Image size 240x240; Field of view 240 mm wide, 1.00 mm slice spacing
FLAIR MRI.
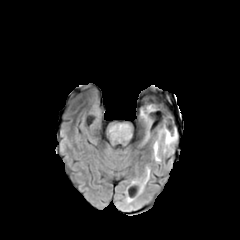
T1-weighted MRI.
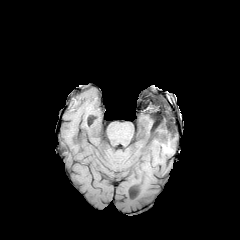
Post-contrast T1-weighted MRI.
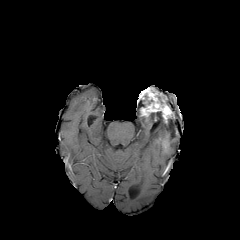
T2-weighted magnetic resonance.
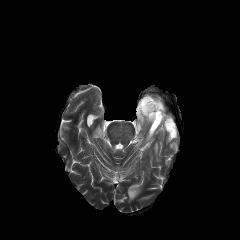
<segmentation>
  <edema>region(145, 120, 151, 141); region(134, 179, 145, 193); region(153, 124, 177, 161)</edema>
  <non-enhancing_tumor_core>region(147, 110, 171, 128)</non-enhancing_tumor_core>
  <enhancing_tumor>region(140, 102, 169, 123)</enhancing_tumor>
</segmentation>